Slice index 18 | Liver | CT slice
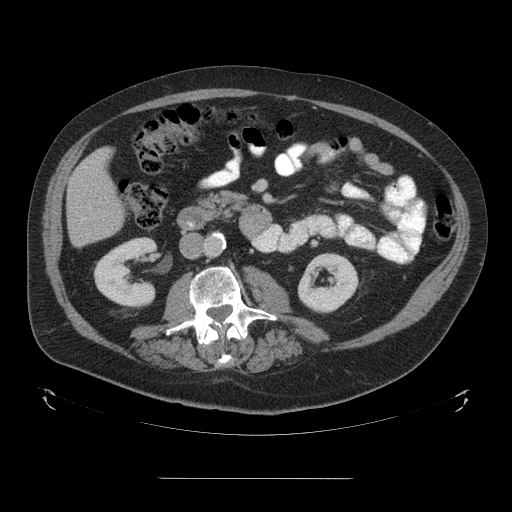
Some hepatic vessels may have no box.
The hepatic vessel lies within (82, 218, 84, 219).